Abdomen. Field of view 381 mm wide, 2.50 mm slice spacing. CT slice.
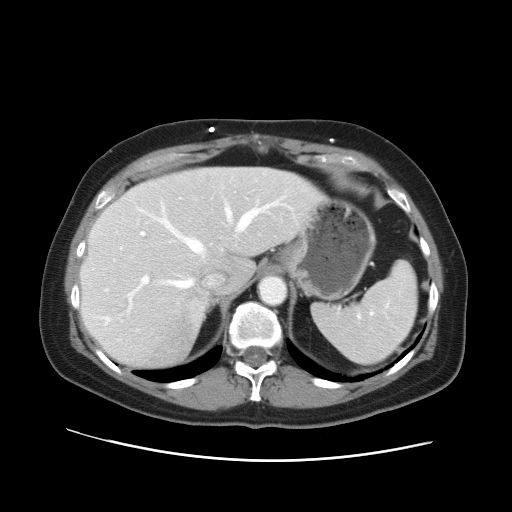

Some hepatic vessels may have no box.
5 hepatic vessel regions are located at l=140, t=276, r=148, b=285; l=237, t=210, r=257, b=231; l=226, t=208, r=231, b=219; l=157, t=209, r=205, b=256; l=160, t=278, r=192, b=288.